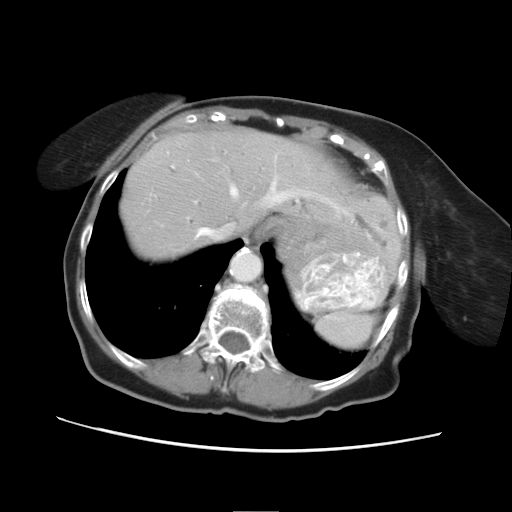
Image size 512x512; Computed tomography
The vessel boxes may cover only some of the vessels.
Hepatic vessel: <bbox>195, 224, 231, 238</bbox>, <bbox>263, 176, 314, 205</bbox>, <bbox>230, 184, 238, 198</bbox>, <bbox>319, 197, 348, 213</bbox>.